FLAIR magnetic resonance.
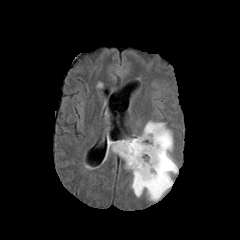
T1-weighted MRI.
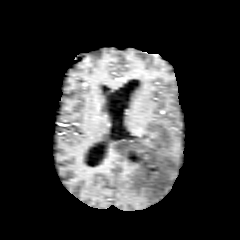
Post-contrast T1-weighted MR image.
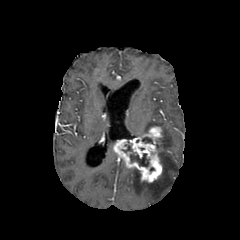
T2-weighted magnetic resonance.
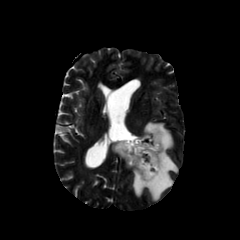
2 edema regions are bounded by <bbox>107, 136, 114, 152</bbox>, <bbox>127, 121, 178, 201</bbox>. 2 non-enhancing tumor core regions are located at <bbox>142, 137, 152, 143</bbox>, <bbox>130, 154, 148, 166</bbox>. The enhancing tumor is at <bbox>113, 125, 164, 182</bbox>.